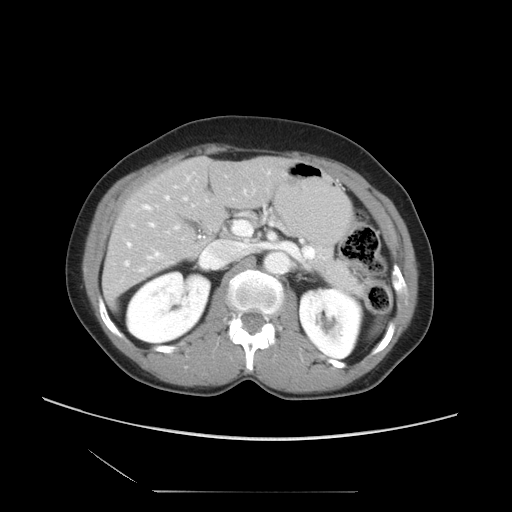 Computed tomography. Liver. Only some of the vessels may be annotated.
partial: true
hepatic_vessel:
  # 15 of 16 shown
  - <bbox>243, 190, 245, 193</bbox>
  - <bbox>124, 261, 128, 265</bbox>
  - <bbox>186, 176, 189, 180</bbox>
  - <bbox>126, 242, 131, 246</bbox>
  - <bbox>154, 205, 157, 207</bbox>
  - <bbox>167, 231, 169, 232</bbox>
  - <bbox>147, 251, 160, 259</bbox>
  - <bbox>183, 196, 186, 199</bbox>
  - <bbox>174, 224, 178, 229</bbox>
  - <bbox>165, 195, 168, 199</bbox>
  - <bbox>149, 222, 154, 226</bbox>
  - <bbox>174, 185, 176, 187</bbox>
  - <bbox>131, 224, 133, 226</bbox>
  - <bbox>142, 204, 150, 209</bbox>
  - <bbox>138, 267, 144, 270</bbox>